512x512, Slice index 400, Image width 496 mm, CT scan slice
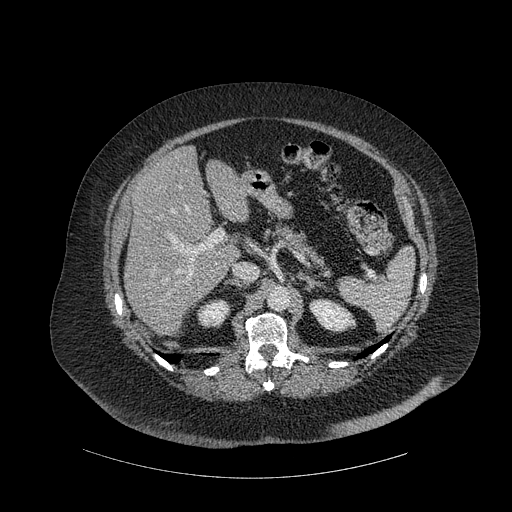

Segmented structures:
- bone: left=329, top=362, right=347, bottom=367; left=204, top=367, right=218, bottom=375; left=115, top=294, right=122, bottom=314; left=155, top=354, right=172, bottom=370; left=371, top=344, right=387, bottom=358; left=420, top=274, right=426, bottom=293; left=263, top=380, right=273, bottom=390; left=246, top=313, right=308, bottom=372
- lung: left=356, top=338, right=388, bottom=358; left=159, top=353, right=181, bottom=363
- liver: left=206, top=160, right=248, bottom=221; left=124, top=145, right=239, bottom=335
- kidney: left=198, top=301, right=228, bottom=325; left=310, top=300, right=354, bottom=330